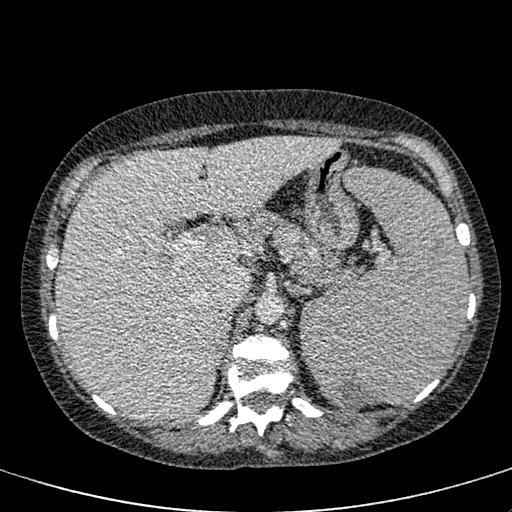
CT slice

The liver appears at l=58, t=138, r=339, b=421.